FLAIR MR image.
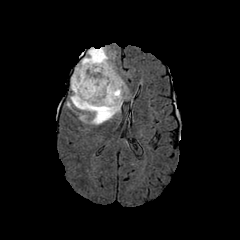
T1-weighted magnetic resonance.
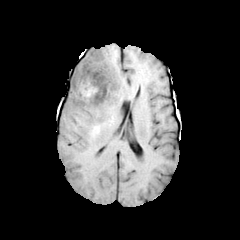
Post-contrast T1-weighted MRI.
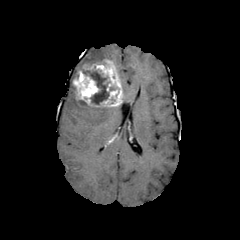
T2-weighted magnetic resonance.
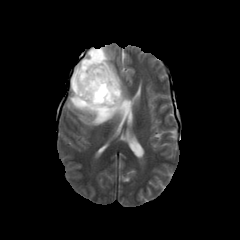
Brain
enhancing tumor: [x1=71, y1=59, x2=122, y2=106] | non-enhancing tumor core: [x1=90, y1=72, x2=108, y2=104] | edema: [x1=85, y1=47, x2=111, y2=61], [x1=66, y1=85, x2=122, y2=125]